Computed tomography; Abdomen 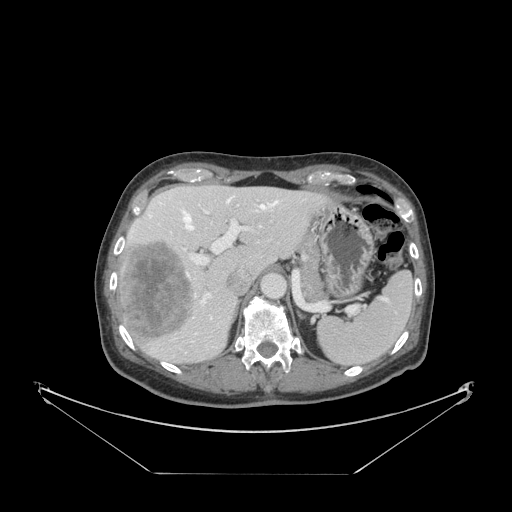 The spleen lies within bbox(319, 273, 414, 366).